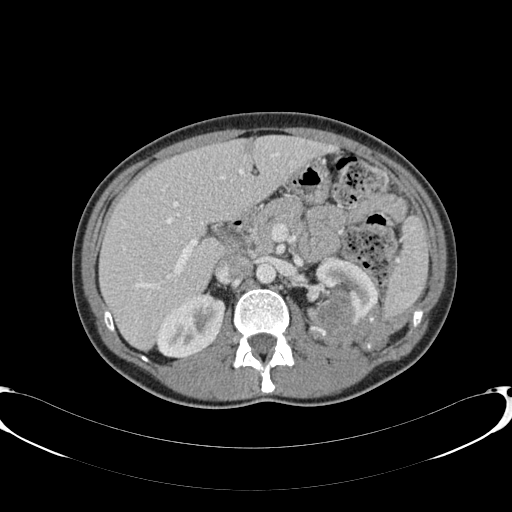
CT scan slice

The liver is located at 100,136,337,349. 2 kidney regions are located at 158,295,224,356; 310,259,377,348. The hepatic lesion appears at 246,140,254,152.